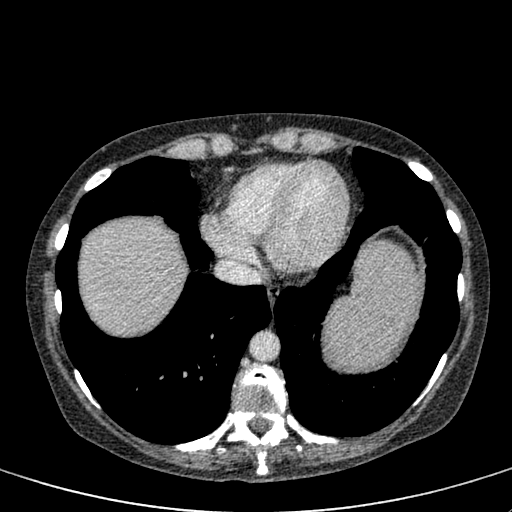

CT
Liver at <box>79,220,183,333</box>.